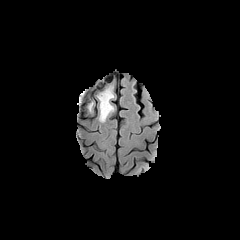
FLAIR MR.
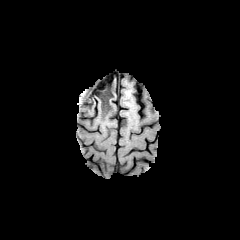
T1-weighted MRI of the same slice.
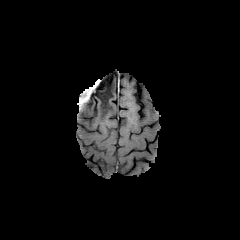
Post-contrast T1-weighted MR.
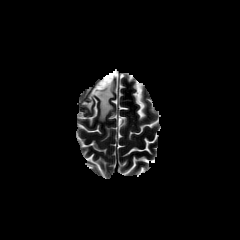
T2-weighted MR of the same slice.
Segmented structures:
* non-enhancing tumor core: <bbox>94, 82, 111, 105</bbox>
* edema: <bbox>79, 84, 115, 122</bbox>